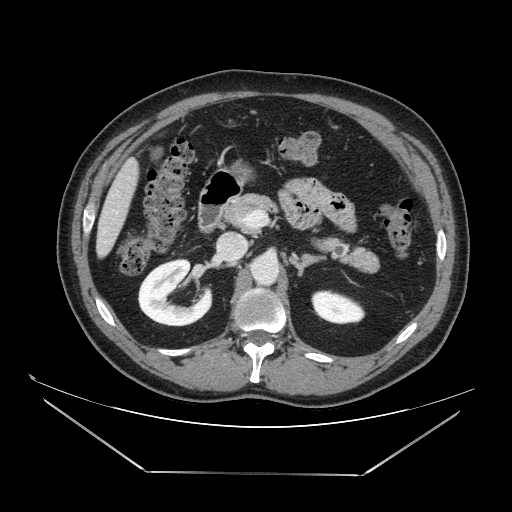
Computed tomography
Pancreas = box(223, 193, 277, 232); box(311, 235, 379, 272).